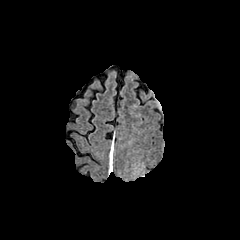
FLAIR MR image.
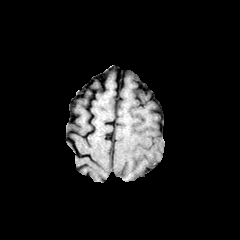
T1-weighted MR.
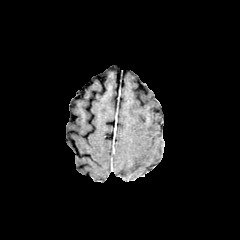
Post-contrast T1-weighted MRI.
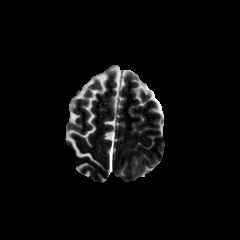
Same slice, T2-weighted magnetic resonance.
The edema is located at [x1=108, y1=147, x2=113, y2=171].